240x240; Field of view 240 mm wide, 1.00 mm slice spacing; Slice index 115
FLAIR MR image.
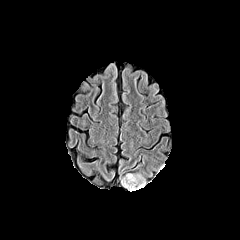
T1-weighted MR.
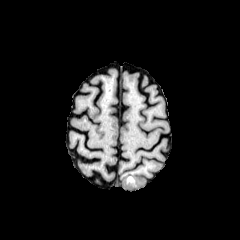
Post-contrast T1-weighted magnetic resonance.
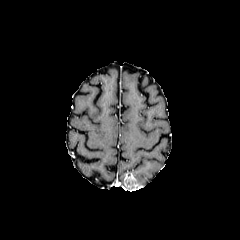
T2-weighted MR image.
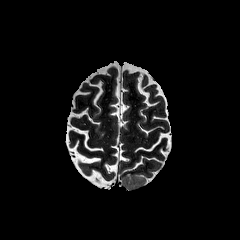
Edema: (133, 172, 146, 186).
Enhancing tumor: (124, 173, 143, 190).